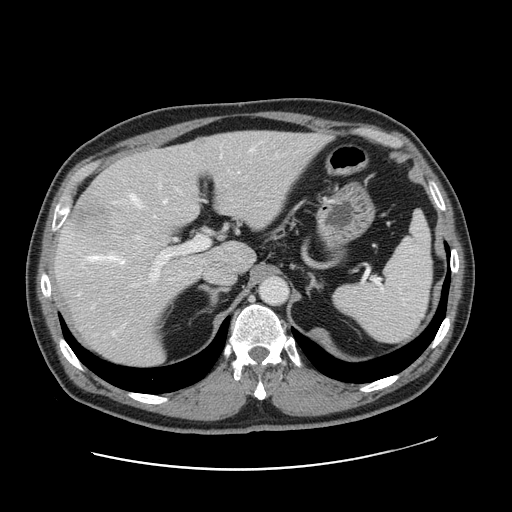
512x512 px; Liver; Computed tomography

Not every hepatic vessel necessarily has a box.
Findings:
• liver tumor: (70, 206, 108, 233), (296, 161, 305, 173)
• hepatic vessel: (87, 253, 123, 264), (220, 153, 222, 155), (134, 235, 140, 237), (131, 195, 141, 204), (133, 283, 139, 285), (173, 237, 174, 239), (175, 187, 181, 191), (276, 153, 281, 155), (163, 199, 166, 202), (197, 198, 201, 200), (150, 230, 211, 278), (250, 146, 253, 150), (221, 208, 231, 213)